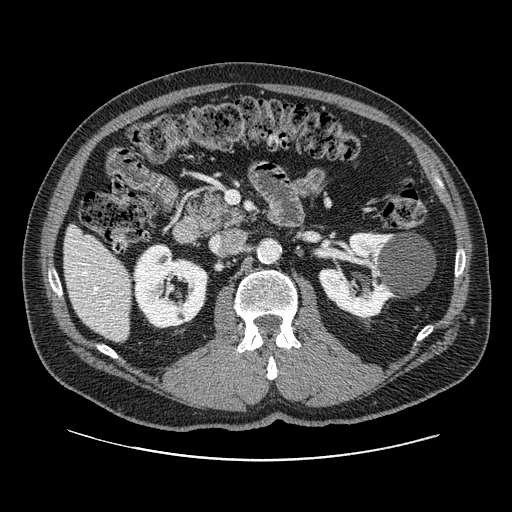
CT scan slice; 512x512 px

<segmentation>
  <pancreas>[183,191,245,235]</pancreas>
</segmentation>